FLAIR MR image.
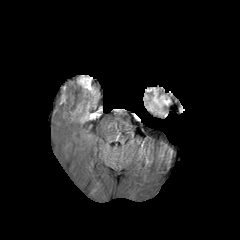
T1-weighted MR image.
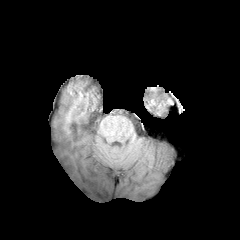
Post-contrast T1-weighted magnetic resonance.
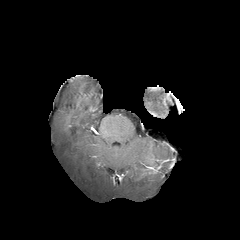
T2-weighted MR image.
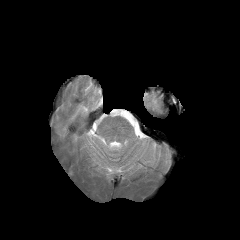
Brain
<segmentation>
  <edema>x1=148 y1=91 x2=167 y2=111</edema>
</segmentation>